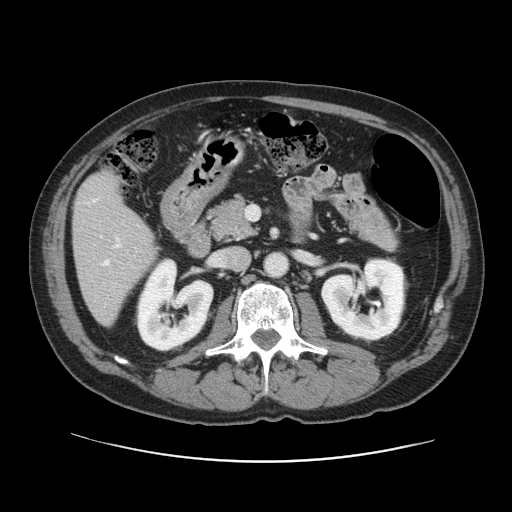
CT slice

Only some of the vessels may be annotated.
hepatic vessel: 114:238:119:247, 93:200:95:201, 102:260:108:264